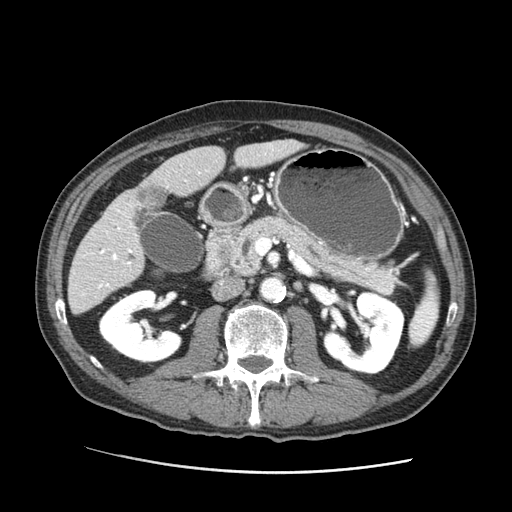

CT slice
Segmented structures:
* pancreatic tumor: <bbox>218, 246, 232, 261</bbox>
* pancreas: <bbox>222, 218, 395, 294</bbox>